Field of view 350x350 mm. 512x512 px. Computed tomography.

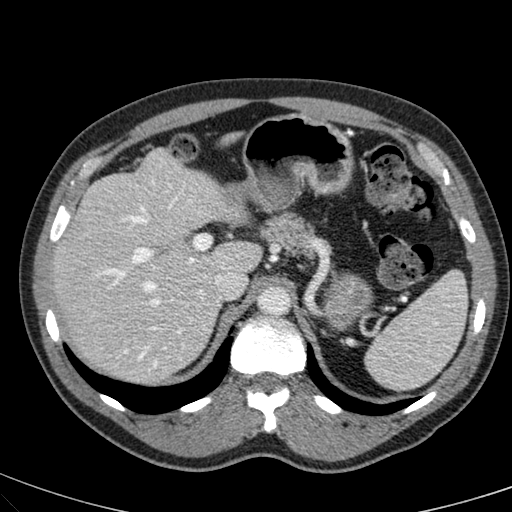
liver:
  - 51 150 260 382